CT scan slice | Slice index 147 | Image size 512x512

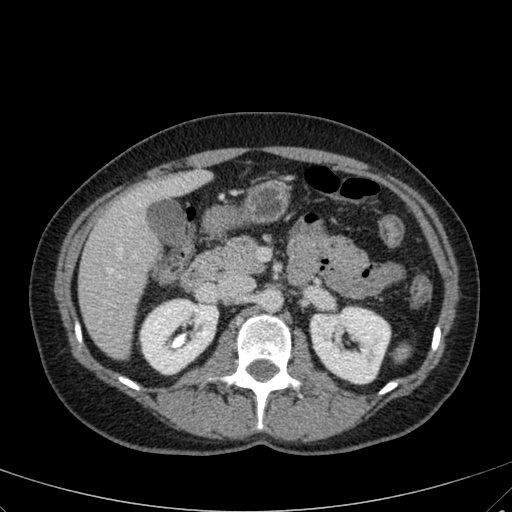

The liver is bounded by (78, 172, 205, 358). 2 kidney regions are bounded by (311, 308, 389, 382), (141, 300, 217, 373).